FLAIR MR image.
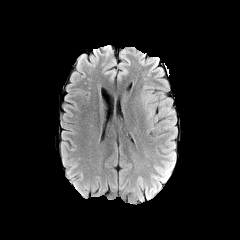
T1-weighted MR image.
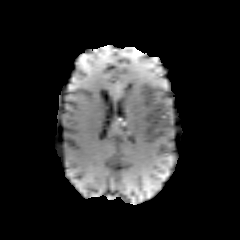
Post-contrast T1-weighted magnetic resonance.
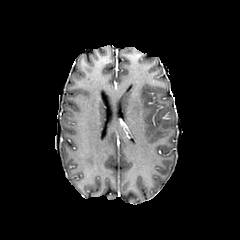
T2-weighted MRI.
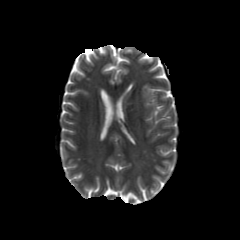
Image size 240x240
Segmented structures:
• edema: l=145, t=94, r=153, b=103; l=165, t=116, r=177, b=140; l=158, t=98, r=175, b=116